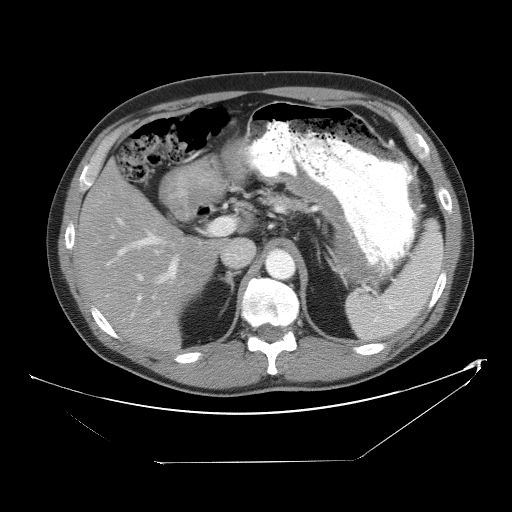 Abdomen | Computed tomography
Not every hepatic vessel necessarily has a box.
{
  "partial": true,
  "hepatic_vessel": {
    "n_total": 20,
    "boxes": [
      "[114,258,117,260]",
      "[154,311,159,314]",
      "[132,241,138,243]",
      "[147,231,150,235]",
      "[155,236,165,244]",
      "[155,250,162,254]",
      "[156,275,162,282]",
      "[166,279,173,283]",
      "[152,295,155,298]",
      "[137,274,142,279]",
      "[106,260,113,265]",
      "[170,255,178,265]",
      "[110,235,113,237]",
      "[117,218,122,223]",
      "[137,294,141,301]"
    ]
  }
}